Slice 24/48, Image width 409 mm, Abdomen, Image size 512x512, CT image

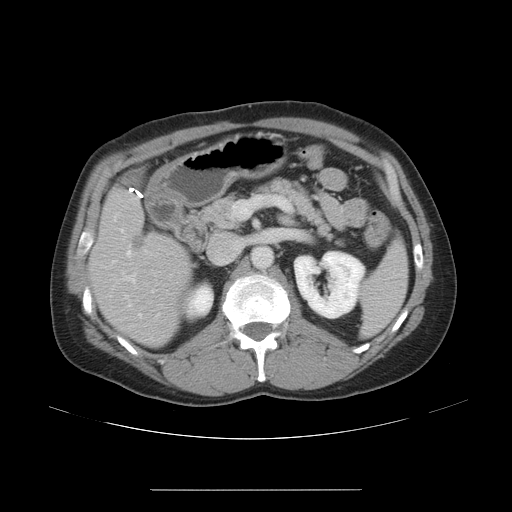 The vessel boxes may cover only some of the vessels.
Liver tumor: [133,238,143,249].
Hepatic vessel: [122,273,135,282], [127,251,130,255], [144,249,146,252], [139,314,141,317], [151,290,153,291], [120,229,123,231], [128,303,131,305].